CT | Image size 512x512 | Liver | Slice 484 of 811
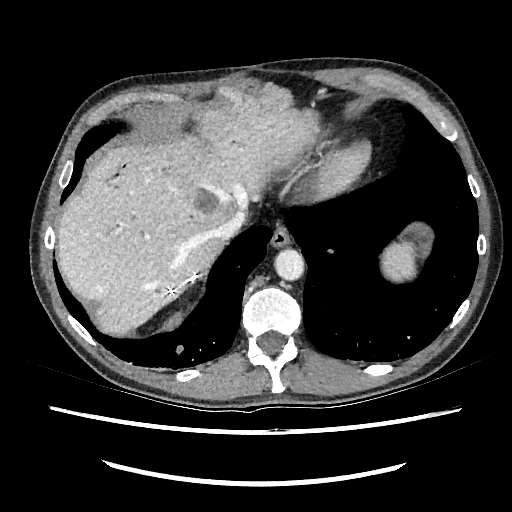 <segmentation>
  <liver><bbox>58, 87, 318, 332</bbox></liver>
  <focal_liver_lesion><bbox>195, 188, 219, 213</bbox></focal_liver_lesion>
</segmentation>